512x512; CT scan slice; Thorax
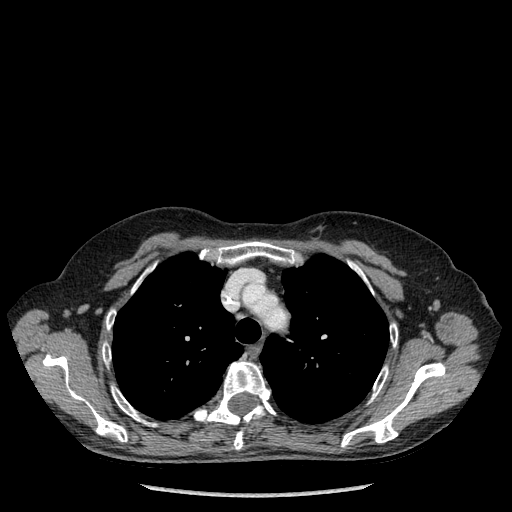
2 lung regions are bounded by [x1=112, y1=252, x2=260, y2=419], [x1=260, y1=254, x2=388, y2=423]. 12 bone regions appear at [x1=194, y1=361, x2=275, y2=425], [x1=341, y1=363, x2=446, y2=447], [x1=42, y1=354, x2=127, y2=441], [x1=199, y1=241, x2=301, y2=264], [x1=131, y1=269, x2=149, y2=293], [x1=369, y1=366, x2=388, y2=402], [x1=102, y1=342, x2=111, y2=366], [x1=348, y1=260, x2=373, y2=294], [x1=111, y1=386, x2=156, y2=426], [x1=234, y1=430, x2=242, y2=449], [x1=390, y1=323, x2=397, y2=347], [x1=106, y1=309, x2=115, y2=330].